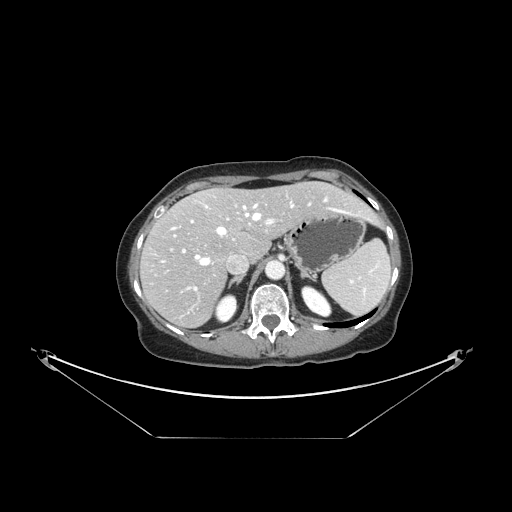

CT image
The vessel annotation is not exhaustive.
Segmented structures:
- hepatic vessel: bbox(253, 213, 259, 219); bbox(217, 227, 224, 234); bbox(267, 220, 271, 223)